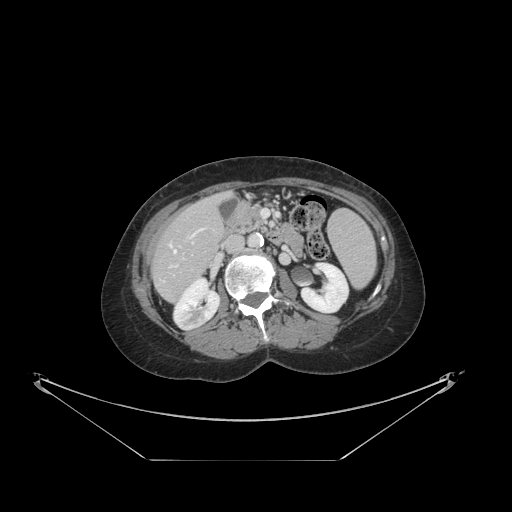 512x512. CT scan slice. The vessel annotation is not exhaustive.
{"hepatic_vessel": [{"x1": 190, "y1": 237, "x2": 193, "y2": 242}, {"x1": 197, "y1": 227, "x2": 205, "y2": 231}, {"x1": 176, "y1": 265, "x2": 177, "y2": 266}, {"x1": 173, "y1": 249, "x2": 176, "y2": 252}]}